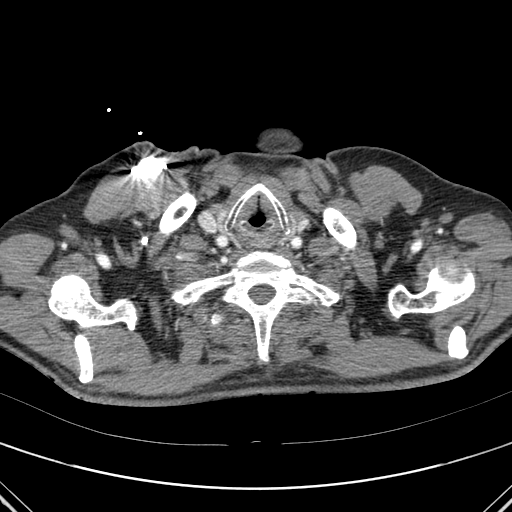
CT image

Annotated regions:
• bone: [x1=388, y1=259, x2=474, y2=317], [x1=411, y1=240, x2=421, y2=251], [x1=159, y1=192, x2=196, y2=235], [x1=323, y1=207, x2=356, y2=249], [x1=448, y1=326, x2=468, y2=358], [x1=74, y1=334, x2=93, y2=382], [x1=48, y1=275, x2=136, y2=330], [x1=172, y1=251, x2=339, y2=361]